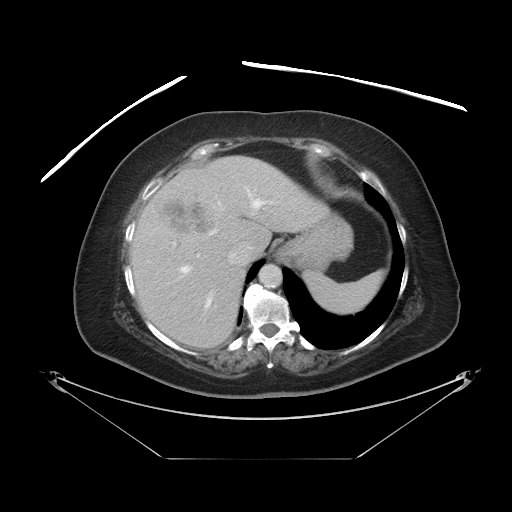 Image size 512x512. Computed tomography.

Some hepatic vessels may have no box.
* liver tumor: bbox(154, 197, 215, 237)
* hepatic vessel: bbox(172, 241, 175, 243); bbox(229, 225, 254, 256); bbox(178, 265, 191, 278); bbox(205, 294, 211, 308); bbox(197, 254, 198, 255); bbox(245, 186, 270, 209)